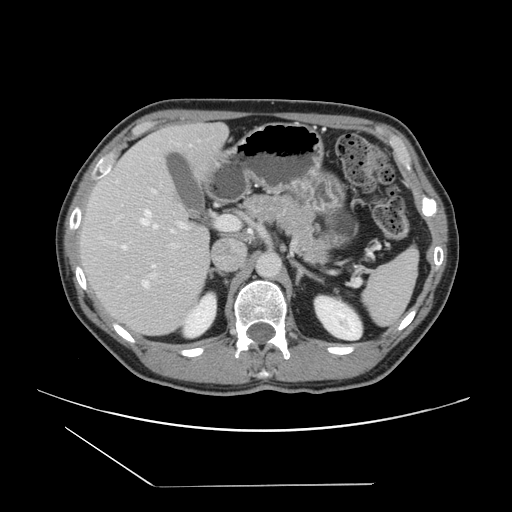 Computed tomography
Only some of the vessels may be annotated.
Hepatic vessel at [x1=144, y1=275, x2=149, y2=280], [x1=177, y1=221, x2=177, y2=224], [x1=100, y1=237, x2=115, y2=244], [x1=126, y1=276, x2=127, y2=277], [x1=149, y1=217, x2=150, y2=224], [x1=114, y1=216, x2=120, y2=221].